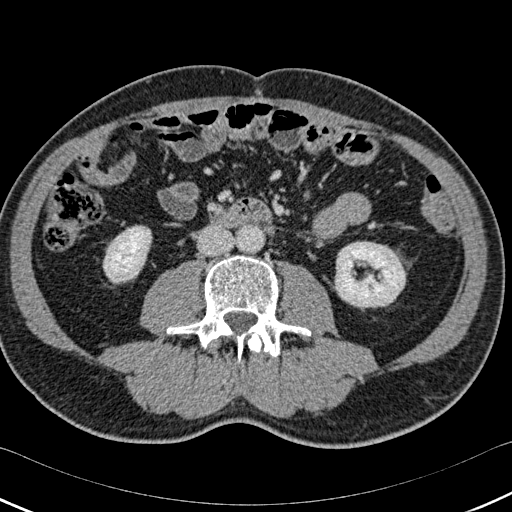 Abdomen | CT image
bone:
  - 167:256:310:362
kidney:
  - 335:242:405:306
  - 103:226:151:282